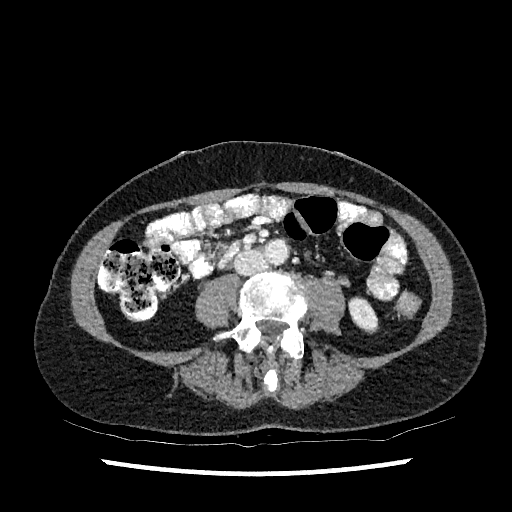

CT slice. 512x512.

The kidney is bounded by 349:299:376:328.